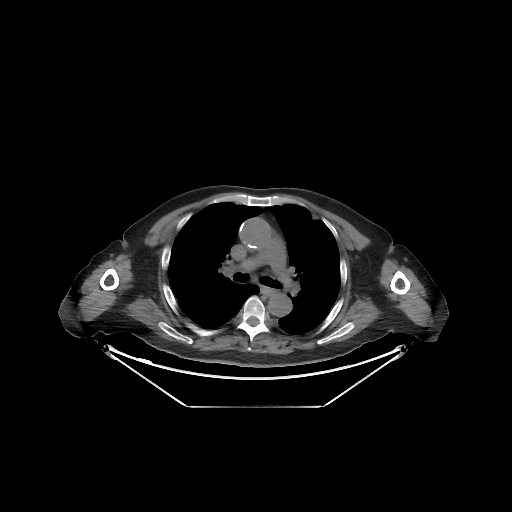 Thorax. CT. 11 bone regions appear at (left=317, top=322, right=353, bottom=343), (left=321, top=300, right=342, bottom=329), (left=162, top=248, right=168, bottom=264), (left=189, top=326, right=214, bottom=335), (left=237, top=296, right=268, bottom=340), (left=340, top=261, right=346, bottom=280), (left=100, top=268, right=118, bottom=290), (left=246, top=196, right=272, bottom=205), (left=390, top=271, right=410, bottom=294), (left=159, top=322, right=192, bottom=343), (left=163, top=285, right=175, bottom=310). 2 lung regions appear at (left=168, top=202, right=340, bottom=335), (left=259, top=276, right=282, bottom=288).